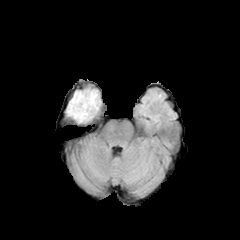
FLAIR MRI.
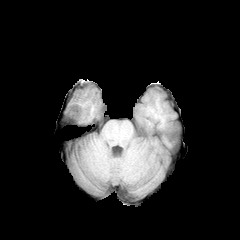
T1-weighted magnetic resonance.
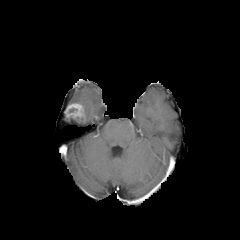
Post-contrast T1-weighted MRI.
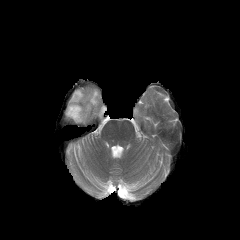
Same slice, T2-weighted MR image.
Brain.
Edema — [x1=68, y1=89, x2=101, y2=122].
Enhancing tumor — [x1=65, y1=103, x2=84, y2=122].